FLAIR MR image.
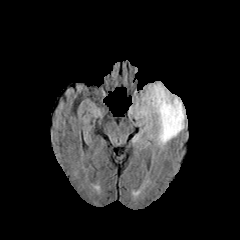
T1-weighted MRI.
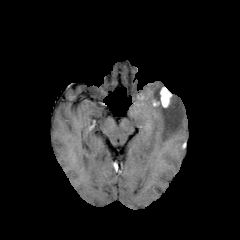
Post-contrast T1-weighted MR image.
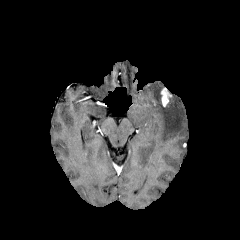
T2-weighted MRI.
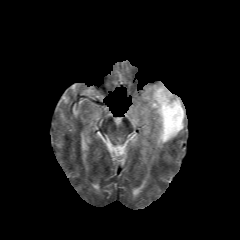
240x240 px, Brain
{
  "enhancing_tumor": [
    "<bbox>161, 87, 171, 107</bbox>"
  ],
  "edema": [
    "<bbox>135, 82, 186, 147</bbox>"
  ]
}